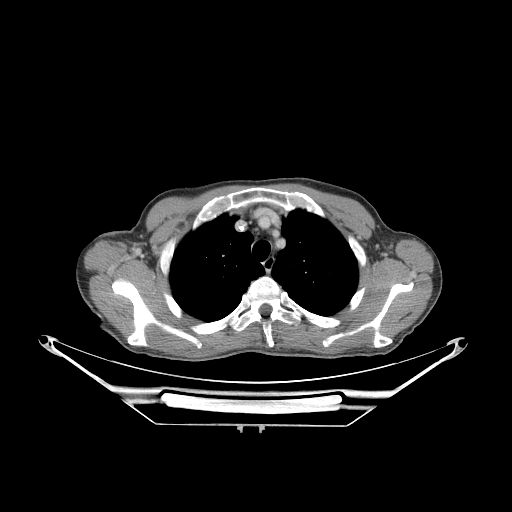
CT, Thorax
Segmented structures:
• lung: [169,213,263,321], [272,208,358,315]
• bone: [201,197,221,220], [161,256,168,272], [351,288,364,308], [227,188,320,213], [164,294,180,316], [112,279,154,345], [324,283,413,346], [355,245,364,264], [192,277,339,346], [166,325,196,343]